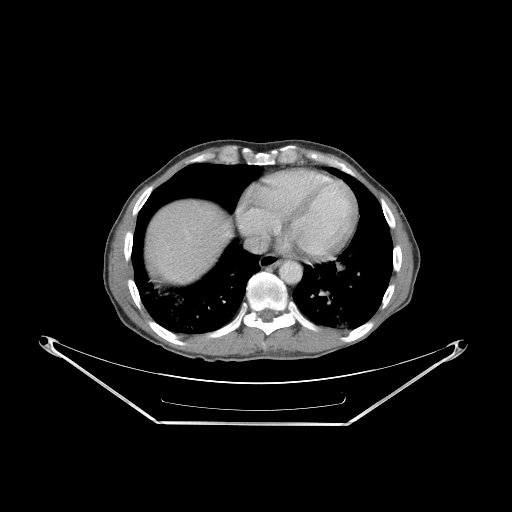
CT slice | 512x512 | Abdomen
2 lung regions are located at rect(292, 169, 392, 328); rect(132, 163, 265, 334). 11 bone regions are located at rect(382, 200, 394, 226); rect(133, 187, 151, 214); rect(248, 153, 274, 164); rect(342, 323, 372, 341); rect(393, 246, 401, 270); rect(124, 232, 132, 259); rect(128, 280, 139, 307); rect(149, 322, 184, 344); rect(209, 308, 245, 337); rect(383, 285, 393, 307); rect(244, 272, 315, 334). The liver lies within rect(144, 199, 233, 284).